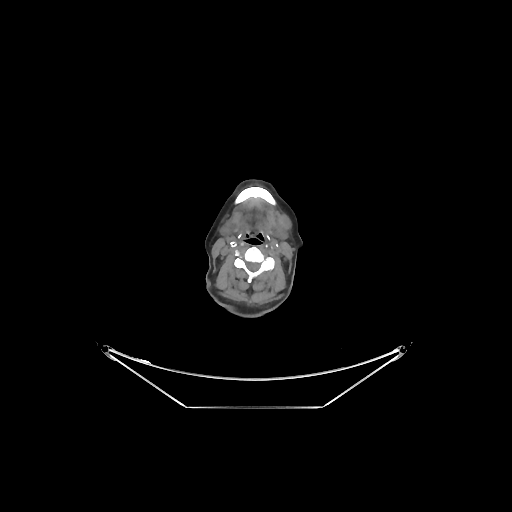
512x512. CT image.
Bone at <bbox>234, 247, 274, 282</bbox>, <bbox>235, 187, 275, 204</bbox>.